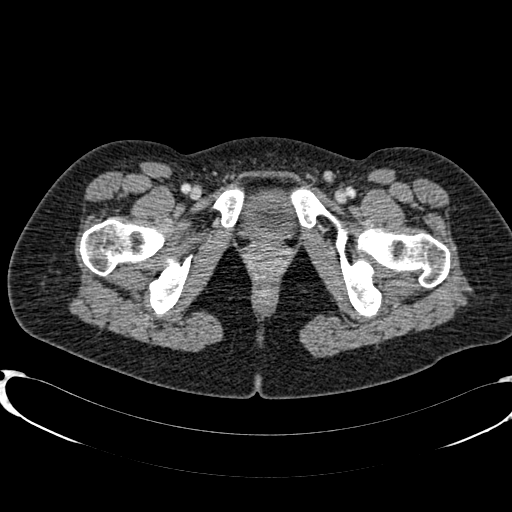
CT slice, Image size 512x512

The urinary bladder is bounded by [235, 187, 300, 240].